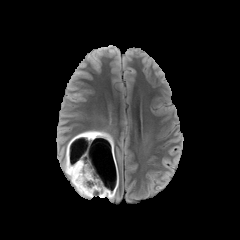
FLAIR MR.
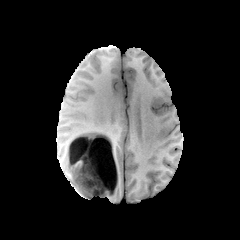
T1-weighted magnetic resonance of the same slice.
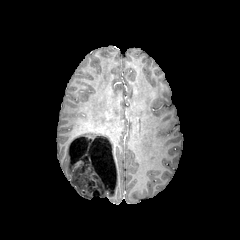
Same slice, post-contrast T1-weighted MR image.
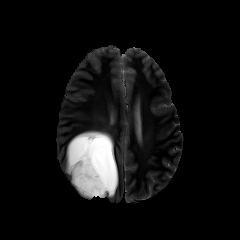
T2-weighted MR of the same slice.
Brain
<segmentation>
  <edema>64, 138, 97, 198; 97, 140, 115, 172; 99, 174, 117, 197</edema>
  <non-enhancing_tumor_core>68, 132, 113, 195</non-enhancing_tumor_core>
</segmentation>